FLAIR MR.
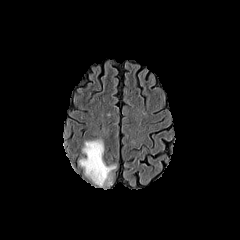
T1-weighted MR.
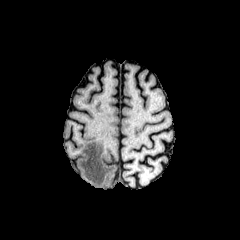
Post-contrast T1-weighted MR image.
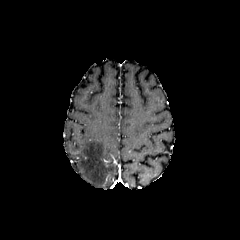
T2-weighted magnetic resonance.
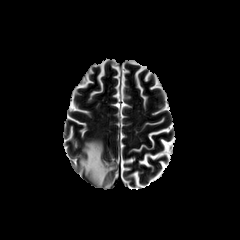
Brain
<segmentation>
  <edema><bbox>79, 140, 116, 187</bbox></edema>
</segmentation>